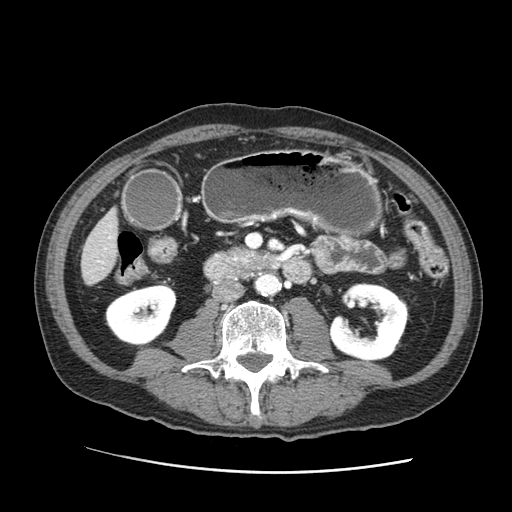

Computed tomography
Pancreas: [x1=229, y1=248, x2=251, y2=257].